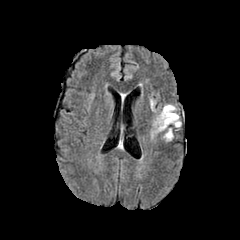
FLAIR MRI.
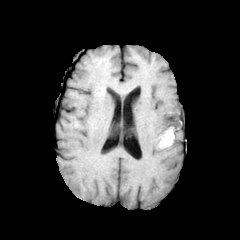
T1-weighted magnetic resonance of the same slice.
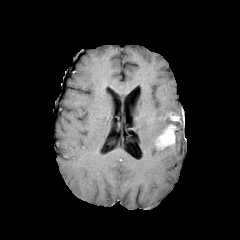
Same slice, post-contrast T1-weighted magnetic resonance.
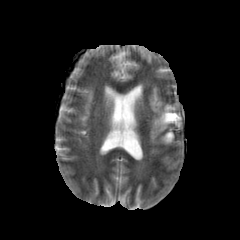
T2-weighted MRI.
Image size 240x240, Brain
• edema: {"x1": 149, "y1": 98, "x2": 181, "y2": 143}
• non-enhancing tumor core: {"x1": 156, "y1": 129, "x2": 174, "y2": 146}, {"x1": 164, "y1": 112, "x2": 176, "y2": 122}
• enhancing tumor: {"x1": 168, "y1": 114, "x2": 180, "y2": 121}, {"x1": 163, "y1": 128, "x2": 173, "y2": 141}